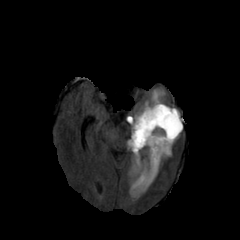
FLAIR MRI.
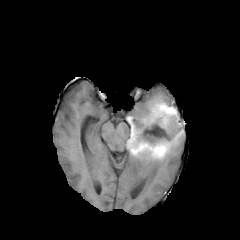
T1-weighted magnetic resonance.
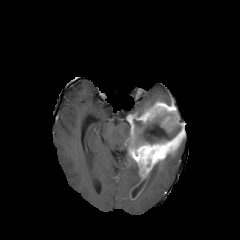
Post-contrast T1-weighted MR image.
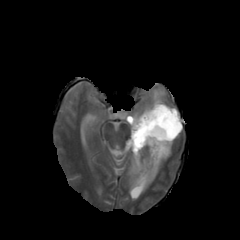
T2-weighted magnetic resonance.
<segmentation>
  <edema>bbox=[138, 90, 163, 111]; bbox=[130, 159, 139, 195]; bbox=[135, 163, 161, 195]</edema>
  <non-enhancing_tumor_core>bbox=[134, 115, 181, 144]; bbox=[132, 174, 148, 195]; bbox=[150, 159, 163, 173]</non-enhancing_tumor_core>
  <enhancing_tumor>bbox=[127, 100, 184, 181]</enhancing_tumor>
</segmentation>